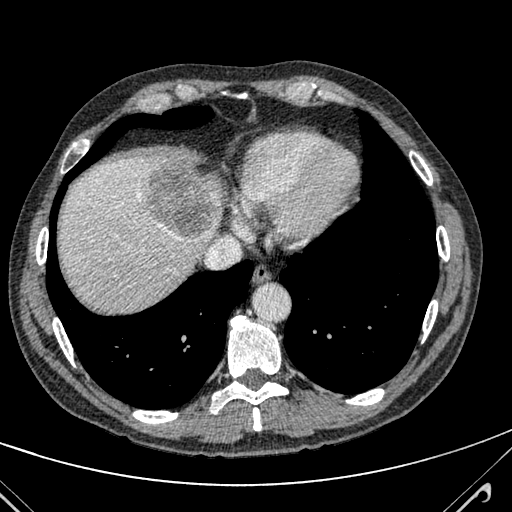 CT scan slice
The liver lies within box=[60, 156, 222, 309]. The focal liver lesion appears at box=[146, 161, 216, 238].